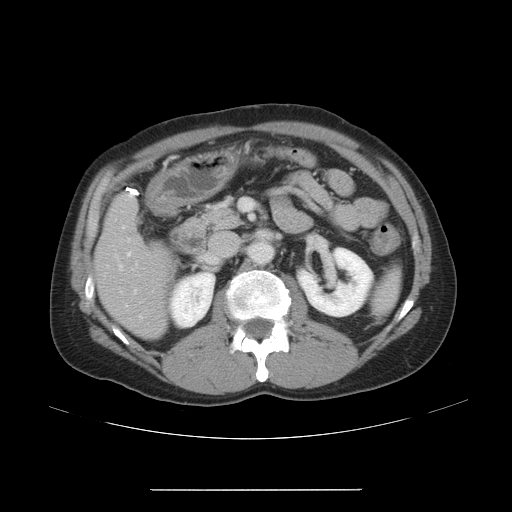 CT slice. Liver.

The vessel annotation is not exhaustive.
Findings:
- hepatic vessel: region(134, 290, 136, 293); region(139, 315, 142, 318); region(123, 225, 125, 228); region(127, 252, 130, 255)